FLAIR MR image.
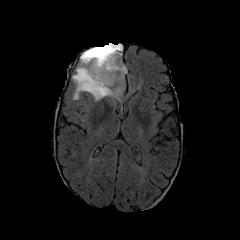
T1-weighted magnetic resonance.
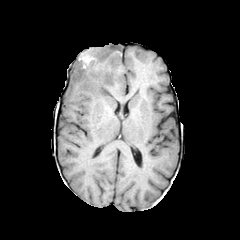
Post-contrast T1-weighted magnetic resonance.
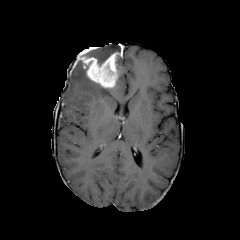
T2-weighted MRI.
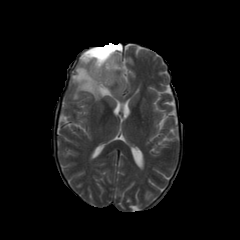
Image size 240x240
Segmented structures:
* non-enhancing tumor core: 86, 44, 120, 63; 78, 61, 89, 79
* enhancing tumor: 77, 44, 123, 87
* edema: 72, 59, 127, 101